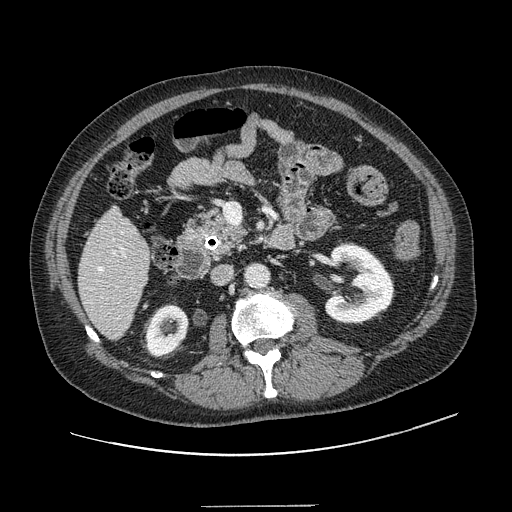

512x512, Computed tomography
Pancreas: bounding box <bbox>187, 207, 247, 254</bbox>.